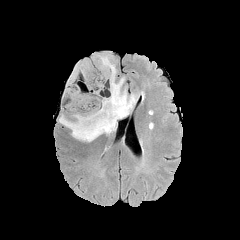
FLAIR MR image.
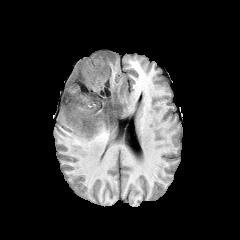
Same slice, T1-weighted MR.
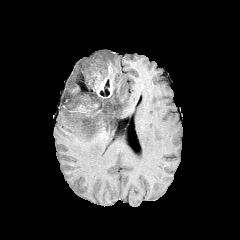
Post-contrast T1-weighted MR image of the same slice.
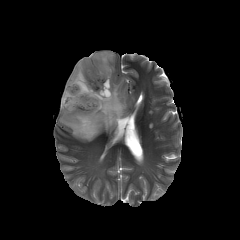
Same slice, T2-weighted MR image.
Brain
Annotated regions:
- edema: (x1=59, y1=51, x2=138, y2=141)
- non-enhancing tumor core: (x1=95, y1=73, x2=104, y2=90), (x1=87, y1=79, x2=118, y2=121)
- enhancing tumor: (x1=96, y1=67, x2=111, y2=95)